CT

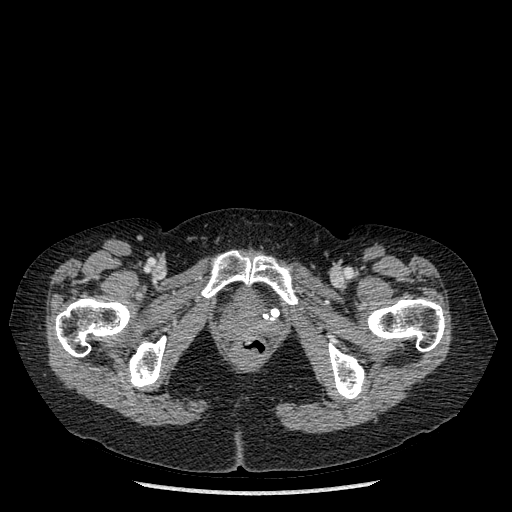
5 bone regions are bounded by <bbox>366, 298, 445, 351</bbox>, <bbox>128, 336, 166, 389</bbox>, <bbox>201, 251, 297, 304</bbox>, <bbox>54, 297, 131, 357</bbox>, <bbox>327, 336, 365, 399</bbox>.